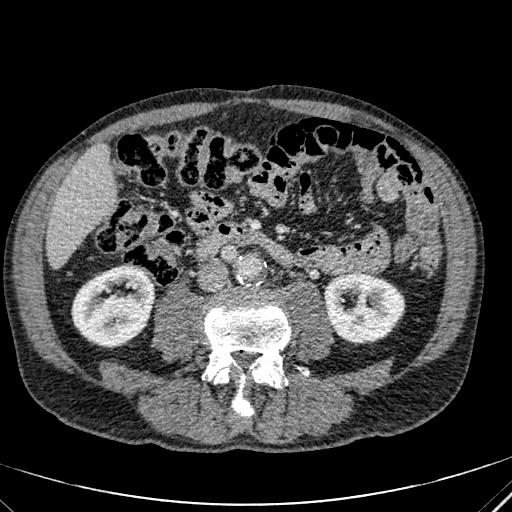 CT image; 512x512 px
Liver at x1=46 y1=146 x2=114 y2=267.
Kidney at x1=72 y1=266 x2=153 y2=345, x1=325 y1=274 x2=403 y2=341.